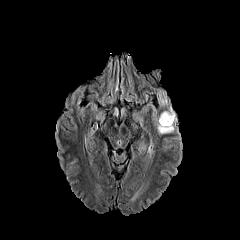
FLAIR MR.
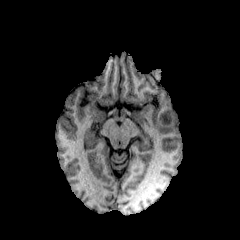
T1-weighted MR image.
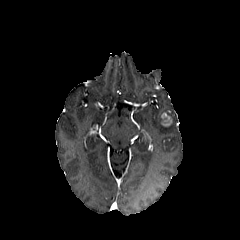
Post-contrast T1-weighted magnetic resonance of the same slice.
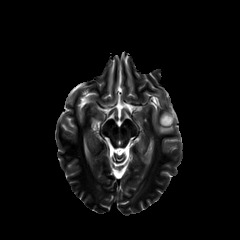
T2-weighted MR.
Head
The enhancing tumor is located at x1=159 y1=111 x2=172 y2=127. 2 edema regions are bounded by x1=153 y1=89 x2=174 y2=113, x1=144 y1=103 x2=177 y2=135.